Abdomen, 512x512 px, Slice 52 of 154, CT slice 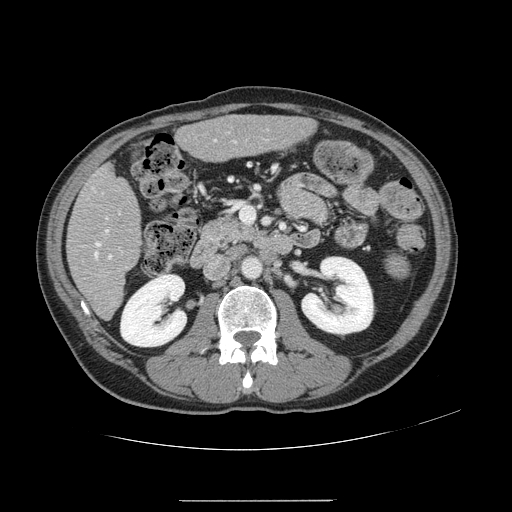
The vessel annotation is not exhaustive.
hepatic_vessel:
  - rect(96, 242, 100, 246)
  - rect(233, 141, 234, 142)
  - rect(106, 230, 107, 231)
  - rect(94, 252, 97, 258)
  - rect(92, 187, 94, 190)
  - rect(109, 255, 111, 257)